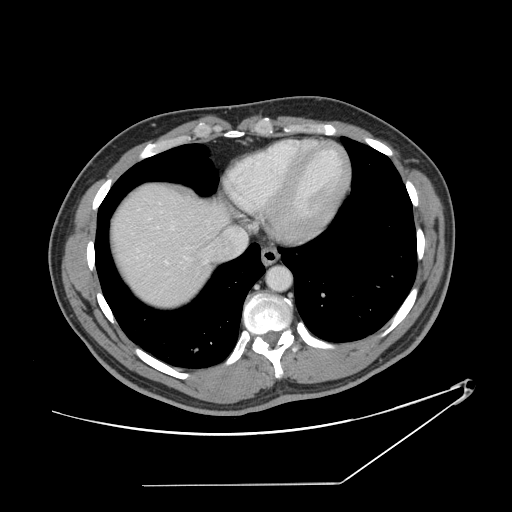
Abdomen. CT slice. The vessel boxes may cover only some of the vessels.
The hepatic vessel is bounded by <bbox>165, 260, 168, 263</bbox>.